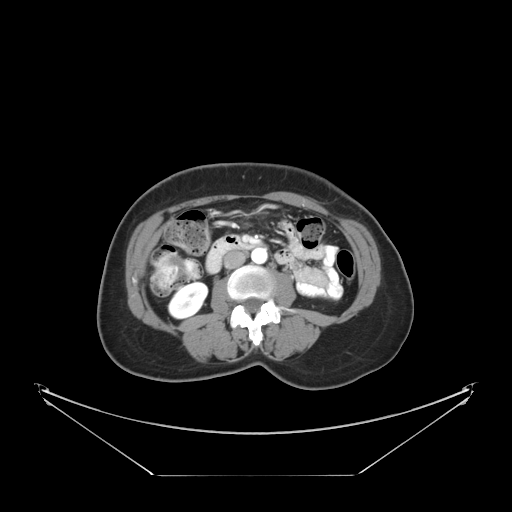 CT slice.
Colon tumor at x1=168, y1=256, x2=185, y2=278.